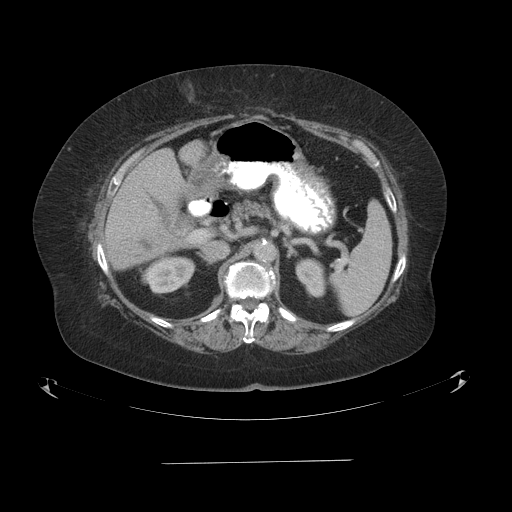 CT slice
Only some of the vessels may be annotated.
The hepatic vessel appears at (188, 230, 206, 241).